CT image, Slice 321 of 565 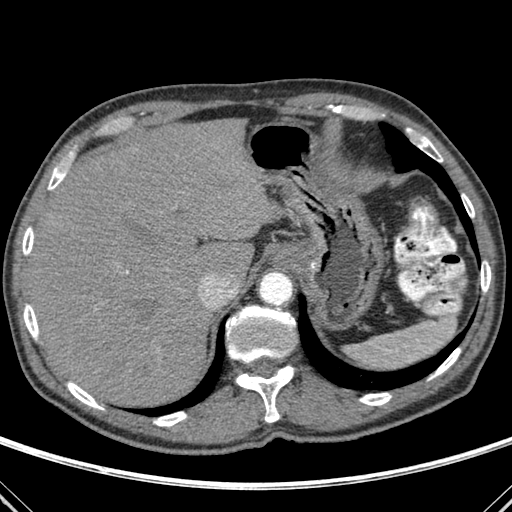

Liver: box(27, 119, 276, 407).
Bone: box(461, 193, 474, 217); box(67, 382, 103, 409); box(236, 366, 293, 422); box(359, 393, 391, 405); box(409, 130, 442, 161); box(22, 227, 33, 255); box(48, 167, 65, 189); box(226, 306, 296, 365); box(23, 304, 38, 339); box(153, 412, 186, 426); box(480, 261, 490, 292); box(430, 348, 460, 378).
Lung: box(379, 122, 476, 253); box(128, 319, 225, 416); box(298, 295, 472, 389).